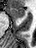

36x48 | MRI
Anterior hippocampus: bounding box <bbox>11, 7, 24, 17</bbox>.